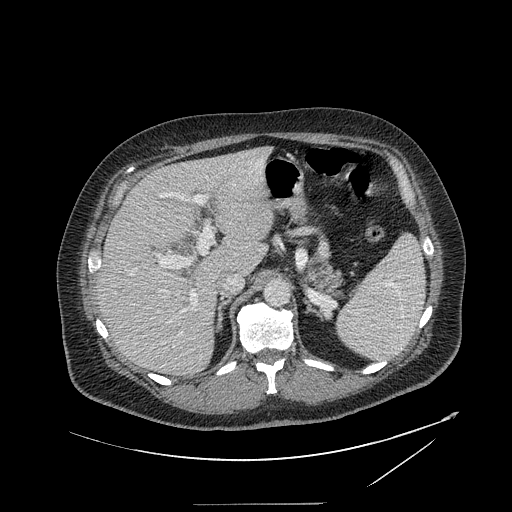

CT slice
Findings:
* pancreas: 307, 255, 342, 296